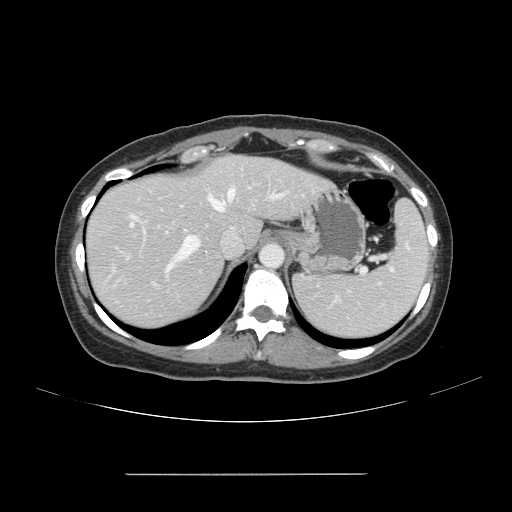 CT image. 512x512 px.

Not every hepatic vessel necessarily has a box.
Hepatic vessel = (228,189,234,199), (209,196,224,210), (166,263,173,271), (130,223,133,226), (176,236,199,259), (271,193,284,197), (141,221,142,223), (131,215,136,218).